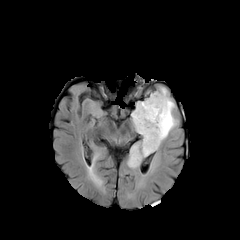
FLAIR MRI.
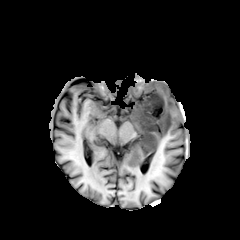
T1-weighted MR.
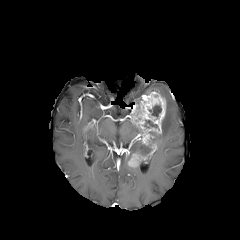
Post-contrast T1-weighted MRI of the same slice.
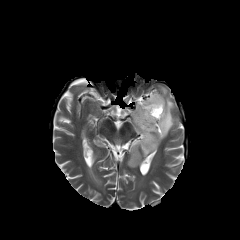
T2-weighted MRI of the same slice.
Segmented structures:
* non-enhancing tumor core: region(149, 105, 161, 117); region(144, 120, 157, 128)
* edema: region(129, 142, 152, 159); region(150, 87, 177, 146)
* enhancing tumor: region(131, 91, 166, 145)